FLAIR magnetic resonance.
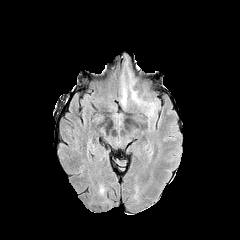
T1-weighted MRI.
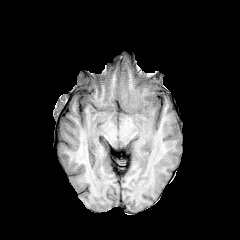
Post-contrast T1-weighted MR image.
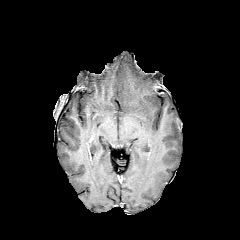
T2-weighted MR image.
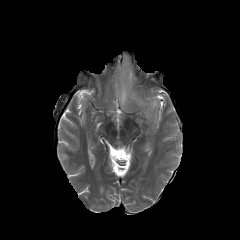
Head.
The edema appears at (x1=119, y1=67, x2=160, y2=124).